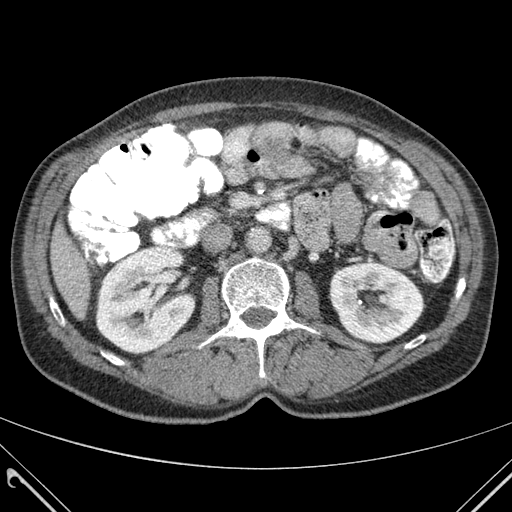 CT image

Bone: (left=200, top=258, right=314, bottom=377), (left=405, top=335, right=424, bottom=347), (left=102, top=353, right=123, bottom=364), (left=456, top=279, right=465, bottom=296), (left=50, top=298, right=63, bottom=323).
Liver: (left=51, top=221, right=90, bottom=314).
Kidney: (left=97, top=246, right=193, bottom=352), (left=331, top=263, right=422, bottom=342).